Brain; Slice 86 of 155
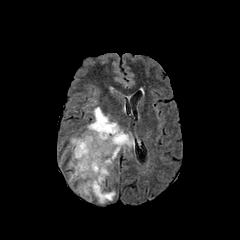
FLAIR magnetic resonance.
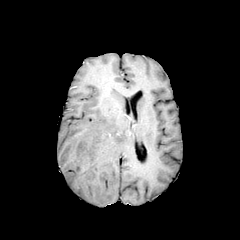
Same slice, T1-weighted MR.
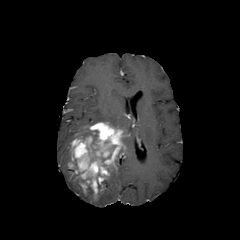
Post-contrast T1-weighted MR image.
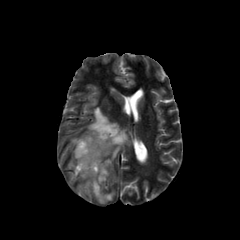
T2-weighted MR image.
Edema = x1=123 y1=132 x2=134 y2=150, x1=95 y1=187 x2=115 y2=203, x1=76 y1=185 x2=91 y2=201, x1=87 y1=106 x2=120 y2=130.
Enhancing tumor = x1=70 y1=122 x2=125 y2=196.
Non-enhancing tumor core = x1=70 y1=159 x2=93 y2=192, x1=82 y1=130 x2=98 y2=144.